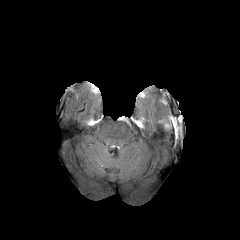
FLAIR magnetic resonance.
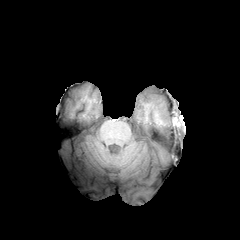
Same slice, T1-weighted MR image.
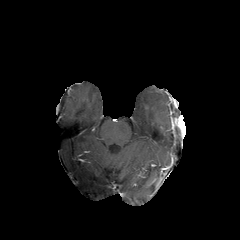
Post-contrast T1-weighted MRI.
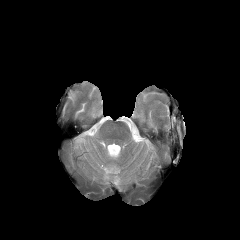
T2-weighted MR image.
3 edema regions are bounded by [101,142,121,159], [136,112,152,126], [161,116,172,129].